FLAIR MR image.
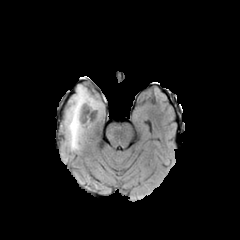
T1-weighted MR.
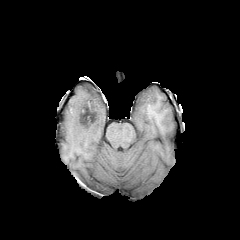
Post-contrast T1-weighted MR.
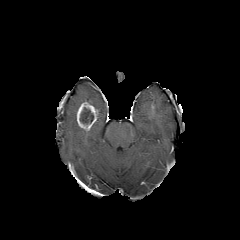
T2-weighted MR.
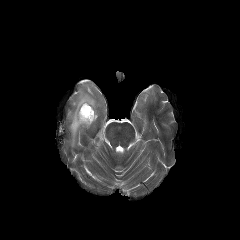
240x240 px
The enhancing tumor lies within [x1=76, y1=100, x2=95, y2=129]. The edema appears at [x1=64, y1=85, x2=102, y2=150]. The non-enhancing tumor core appears at [x1=80, y1=107, x2=96, y2=124].